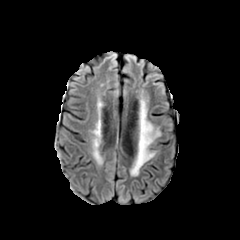
FLAIR MR.
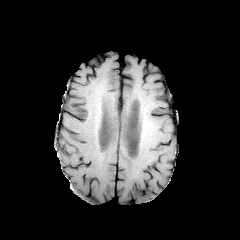
T1-weighted MR image.
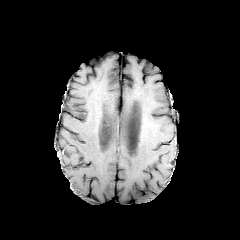
Post-contrast T1-weighted MR.
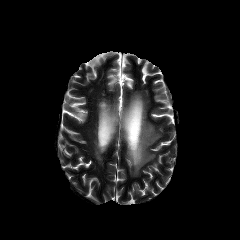
T2-weighted MR.
Image size 240x240; Brain
Edema — (132,99,154,174).